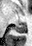 MRI

The posterior hippocampus is bounded by (13, 25, 25, 33).